512x512, CT, Abdomen 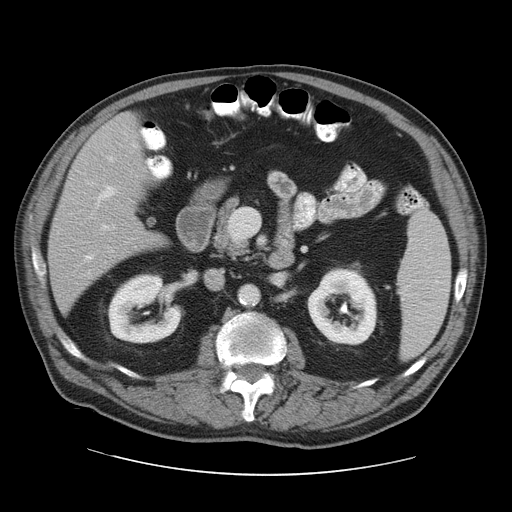
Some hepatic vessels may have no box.
Hepatic vessel: bounding box (109,157,112,160), (98,186,113,202), (86,256,91,258).